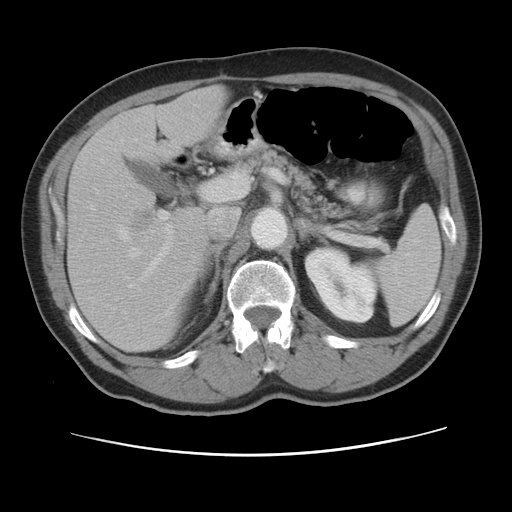
Liver; CT; Image size 512x512
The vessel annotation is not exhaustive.
{"hepatic_vessel": ["(x1=90, y1=205, x2=93, y2=208)", "(x1=95, y1=188, x2=96, y2=190)", "(x1=189, y1=267, x2=194, y2=269)", "(x1=163, y1=282, x2=188, y2=315)", "(x1=121, y1=139, x2=123, y2=142)", "(x1=132, y1=139, x2=136, y2=141)", "(x1=144, y1=222, x2=171, y2=274)", "(x1=124, y1=150, x2=151, y2=157)", "(x1=141, y1=277, x2=142, y2=279)", "(x1=129, y1=283, x2=132, y2=286)"], "liver_tumor": ["(x1=132, y1=206, x2=152, y2=236)"]}